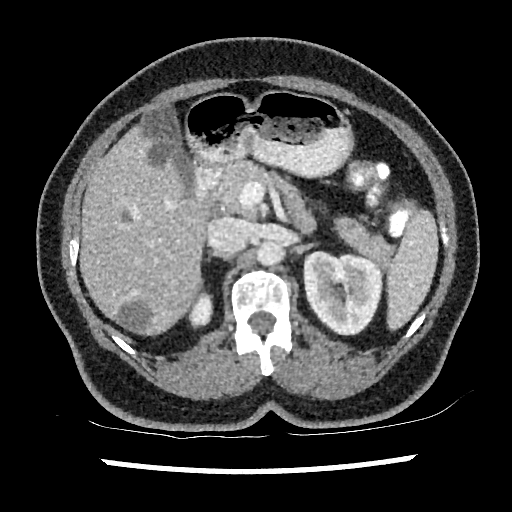

CT scan slice
focal liver lesion: <bbox>121, 212, 132, 222</bbox>, <bbox>151, 145, 168, 165</bbox>, <bbox>115, 302, 149, 330</bbox> | liver: <bbox>80, 128, 206, 334</bbox> | kidney: <bbox>303, 252, 381, 334</bbox>, <bbox>192, 297, 209, 323</bbox>